Image size 240x240 | Field of view 240 mm wide, 1.00 mm slice spacing
FLAIR magnetic resonance.
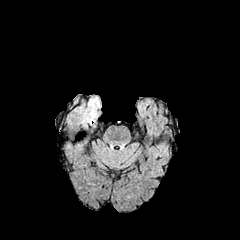
T1-weighted MR.
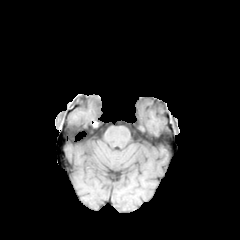
Post-contrast T1-weighted MR image.
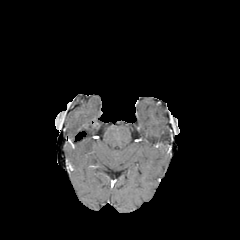
T2-weighted MR.
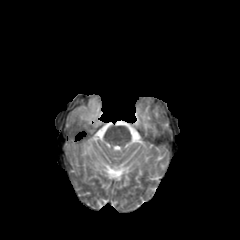
{
  "edema": [
    "bbox=[82, 97, 100, 123]"
  ]
}